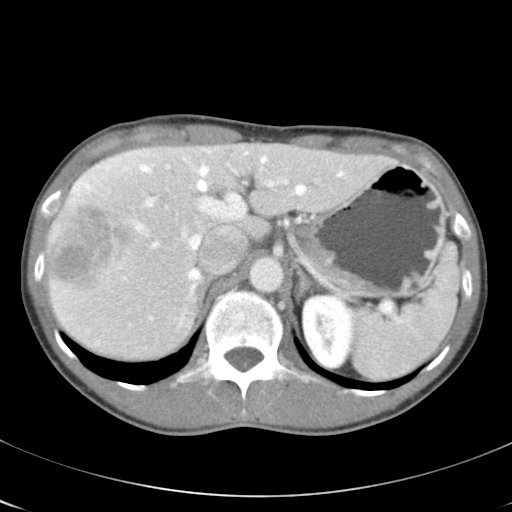

CT; Image size 512x512

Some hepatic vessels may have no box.
The largest 15 hepatic vessel regions (of 16) are located at region(269, 181, 272, 185); region(135, 223, 146, 232); region(146, 198, 153, 205); region(166, 165, 169, 168); region(198, 181, 206, 189); region(200, 167, 207, 174); region(261, 157, 266, 162); region(142, 165, 150, 171); region(192, 285, 194, 291); region(338, 172, 342, 175); region(153, 242, 158, 246); region(190, 236, 199, 248); region(296, 186, 304, 193); region(201, 194, 243, 216); region(189, 270, 198, 278). The liver tumor lies within region(45, 199, 152, 293).